Slice 25/40, Magnetic resonance

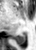 posterior_hippocampus:
  - (left=14, top=32, right=25, bottom=44)